FLAIR magnetic resonance.
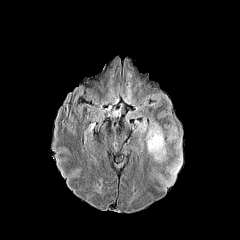
T1-weighted MR.
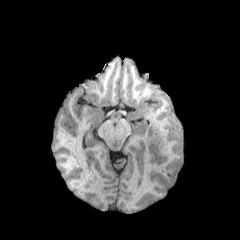
Post-contrast T1-weighted magnetic resonance.
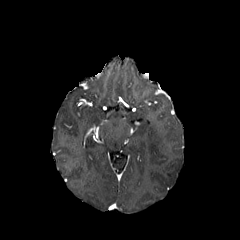
T2-weighted MRI.
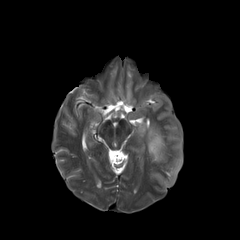
Head | 240x240 px
<segmentation>
  <edema>x1=170 y1=155 x2=182 y2=177, x1=146 y1=122 x2=167 y2=165</edema>
</segmentation>